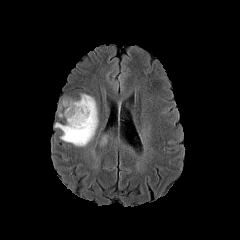
FLAIR MR.
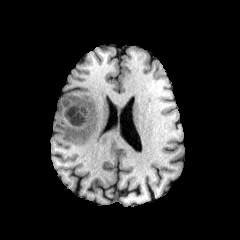
T1-weighted MR.
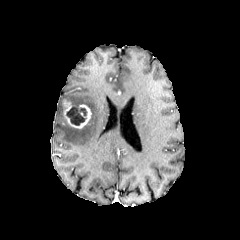
Post-contrast T1-weighted MRI.
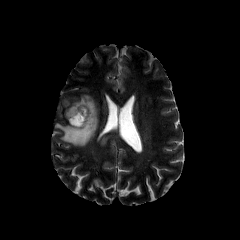
T2-weighted MRI.
Brain
edema: {"x1": 55, "y1": 94, "x2": 98, "y2": 146} | non-enhancing tumor core: {"x1": 67, "y1": 106, "x2": 86, "y2": 126} | enhancing tumor: {"x1": 63, "y1": 99, "x2": 91, "y2": 129}